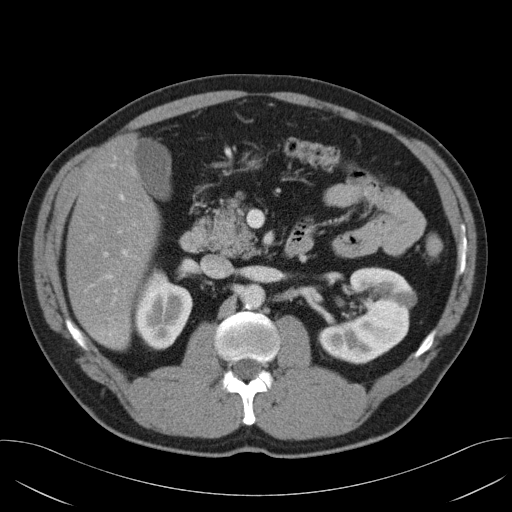

Computed tomography
The pancreas is located at region(205, 193, 261, 259).